Slice 97/168; CT scan slice; Field of view 386 mm wide, 1.50 mm slice spacing; Image size 512x512 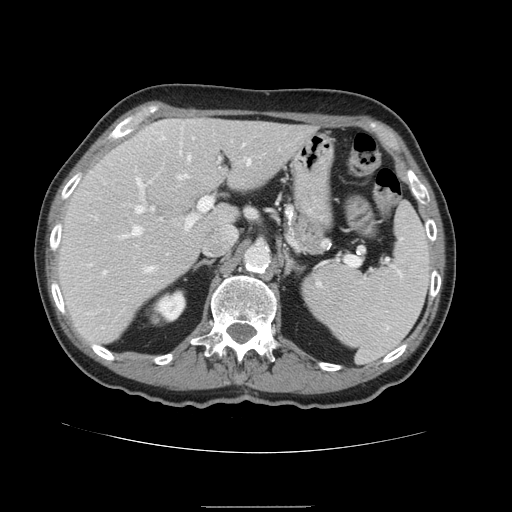
spleen: 303 204 431 363